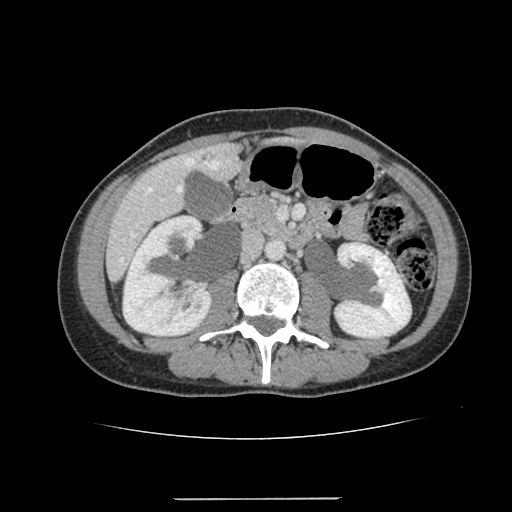 Abdomen, CT image

<segmentation>
  <kidney>l=123, t=216, r=210, b=335; l=335, t=243, r=410, b=337</kidney>
  <liver>l=107, t=142, r=241, b=282; l=261, t=137, r=299, b=144</liver>
</segmentation>